Slice 58/97; CT slice
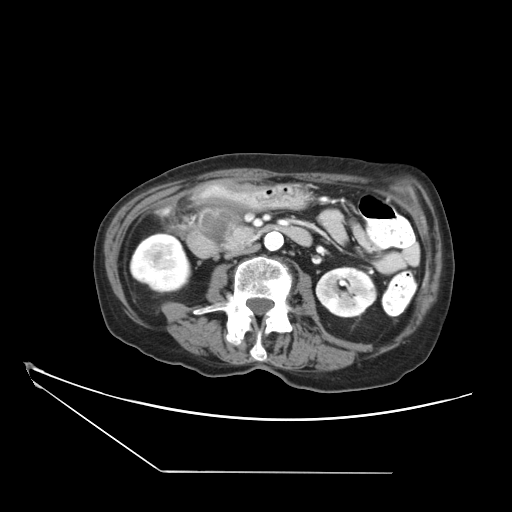
<segmentation>
  <pancreas>region(195, 202, 258, 251)</pancreas>
  <pancreatic_tumor>region(200, 213, 231, 244)</pancreatic_tumor>
</segmentation>